Slice index 24. Medial temporal lobe. MRI. 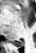
{
  "posterior_hippocampus": [
    "l=14, t=41, r=23, b=47"
  ]
}